Abdomen | Computed tomography | 512x512 px 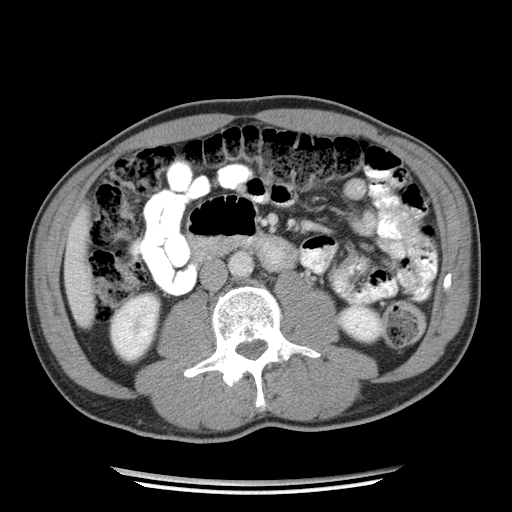 The pancreas appears at <box>190,236,244,257</box>.